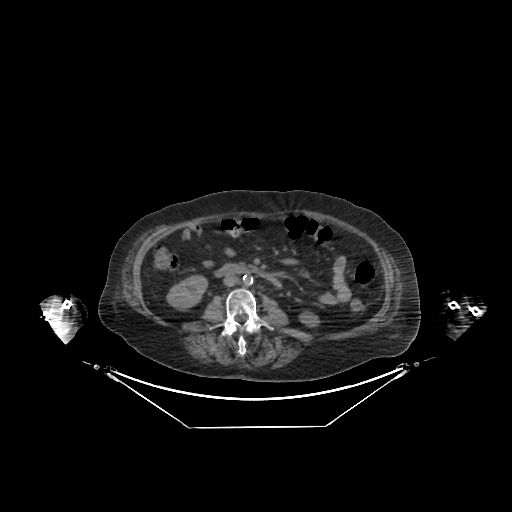
512x512. CT image. Abdomen.
2 kidney regions appear at (166,275,207,310), (299,311,319,326).